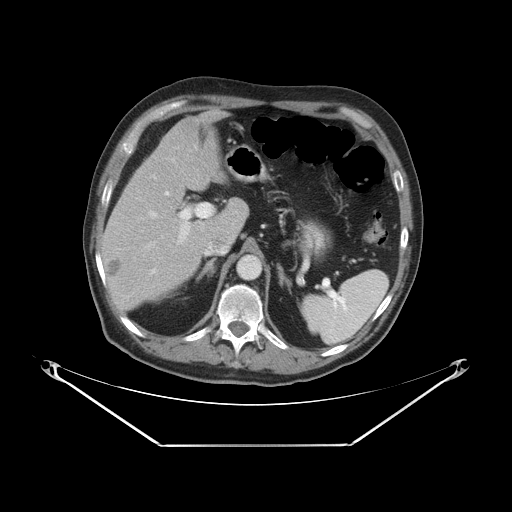
CT image

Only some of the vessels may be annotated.
10 hepatic vessel regions are bounded by (x1=151, y1=175, x2=155, y2=178), (x1=181, y1=169, x2=182, y2=171), (x1=164, y1=191, x2=169, y2=196), (x1=153, y1=270, x2=154, y2=271), (x1=161, y1=236, x2=163, y2=238), (x1=194, y1=144, x2=196, y2=149), (x1=141, y1=241, x2=157, y2=255), (x1=165, y1=157, x2=176, y2=165), (x1=177, y1=207, x2=190, y2=244), (x1=148, y1=210, x2=156, y2=218). The liver tumor is located at (x1=107, y1=257, x2=121, y2=277).